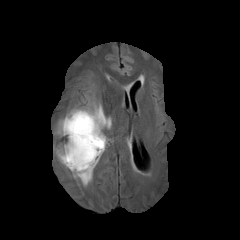
FLAIR MR.
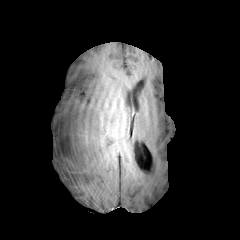
T1-weighted MR.
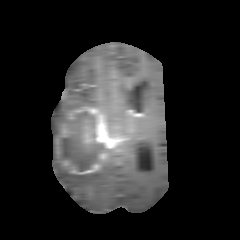
Post-contrast T1-weighted MR image.
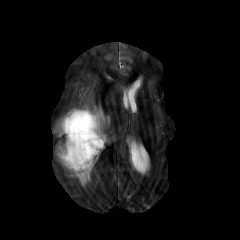
T2-weighted MRI.
Brain
2 enhancing tumor regions are bounded by <box>70,107,111,161</box>, <box>72,164,101,173</box>. The non-enhancing tumor core is located at <box>53,111,109,172</box>. 3 edema regions appear at <box>53,107,76,137</box>, <box>64,168,92,186</box>, <box>83,92,103,112</box>.